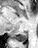 38x48, MRI, Hippocampus
<segmentation>
  <posterior_hippocampus>[15,32,27,41]</posterior_hippocampus>
</segmentation>